FLAIR MR image.
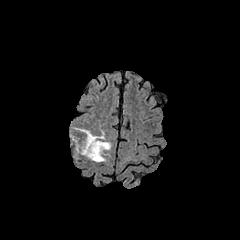
T1-weighted MR.
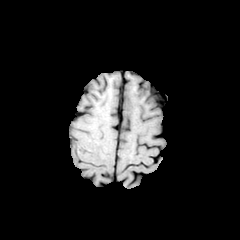
Post-contrast T1-weighted MR image.
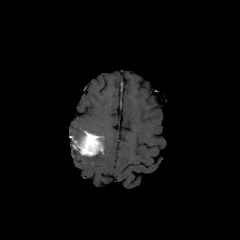
T2-weighted MR image.
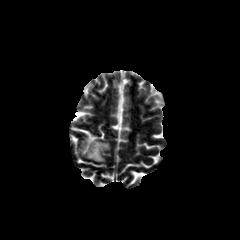
The edema is at region(70, 125, 111, 162). The enhancing tumor is located at region(74, 131, 103, 155).